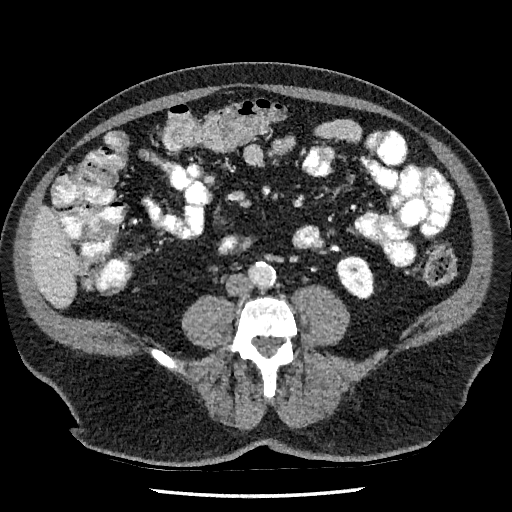
Image size 512x512, CT
{
  "kidney": [
    "region(338, 257, 372, 297)"
  ],
  "liver": [
    "region(30, 206, 78, 307)"
  ]
}